Head. Slice 47/155. 240x240.
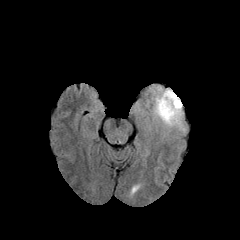
FLAIR magnetic resonance.
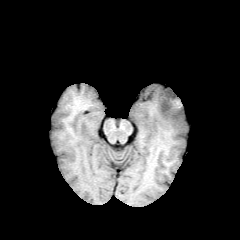
T1-weighted MRI.
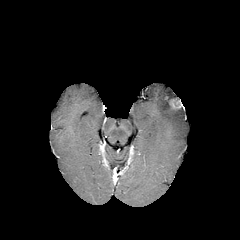
Post-contrast T1-weighted MRI.
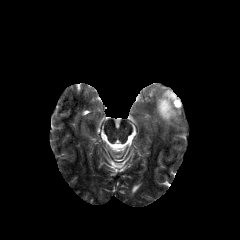
T2-weighted MR of the same slice.
The enhancing tumor lies within 169:98:182:110. The edema appears at 132:84:187:138.